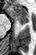
Magnetic resonance. {"anterior_hippocampus": ["<bbox>7, 6, 28, 25</bbox>"]}